FLAIR magnetic resonance.
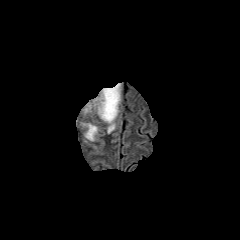
T1-weighted magnetic resonance.
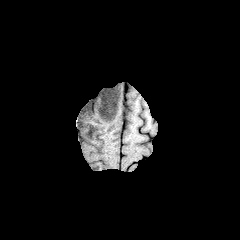
Post-contrast T1-weighted magnetic resonance.
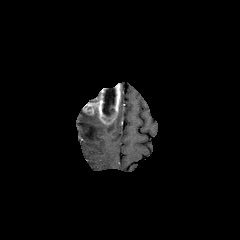
T2-weighted magnetic resonance.
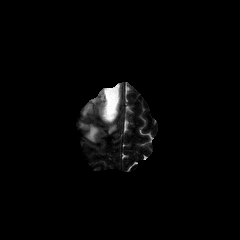
240x240 px | Head
<segmentation>
  <edema>[x1=80, y1=122, x2=101, y2=141], [x1=107, y1=119, x2=115, y2=133]</edema>
  <enhancing_tumor>[x1=82, y1=83, x2=120, y2=124]</enhancing_tumor>
  <non-enhancing_tumor_core>[x1=103, y1=87, x2=115, y2=116]</non-enhancing_tumor_core>
</segmentation>